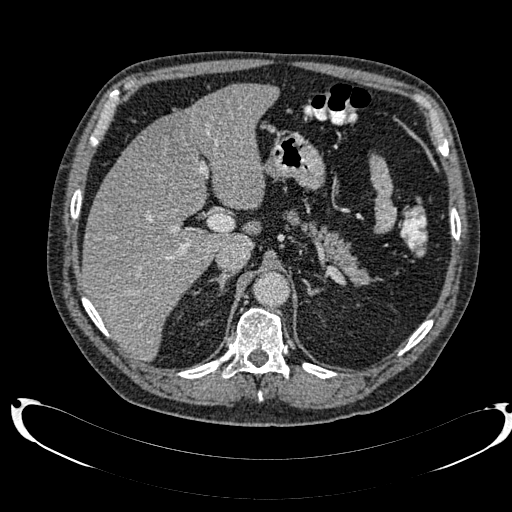 CT. 512x512 px. Liver = bbox=[81, 84, 279, 360]; bbox=[244, 221, 261, 234].
Focal liver lesion = bbox=[137, 116, 191, 173].